CT. Pelvis.

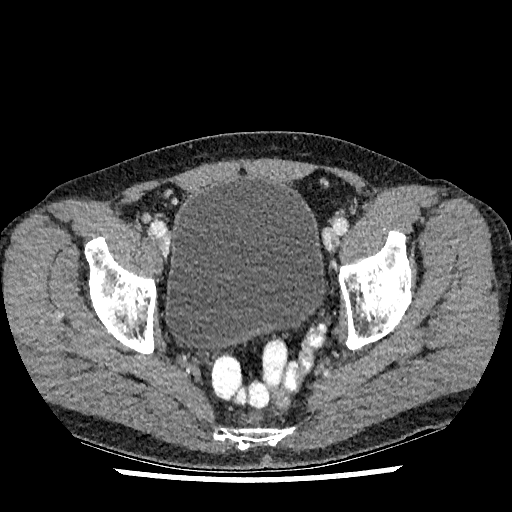 Urinary bladder at [x1=166, y1=177, x2=324, y2=353].